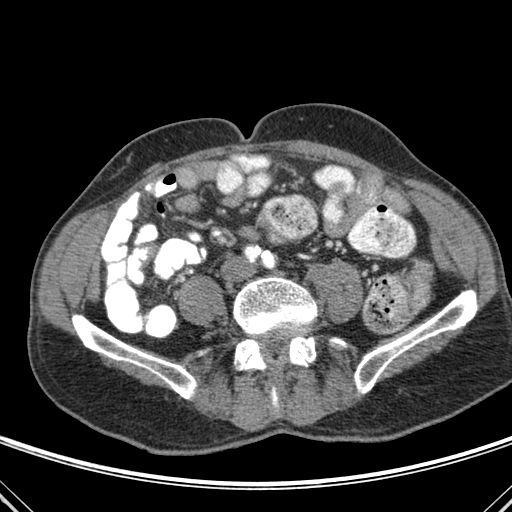 CT scan slice. bone:
  - bbox=[286, 337, 315, 366]
  - bbox=[234, 339, 266, 369]
  - bbox=[271, 383, 277, 406]
  - bbox=[233, 276, 316, 334]
  - bbox=[330, 338, 345, 346]
  - bbox=[72, 315, 196, 398]
  - bbox=[354, 290, 477, 393]